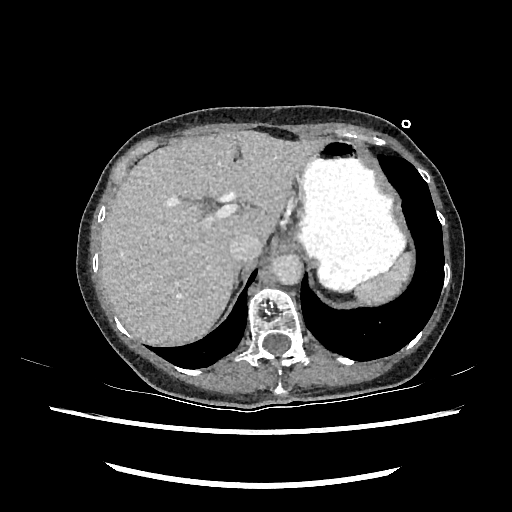 Computed tomography
{"liver": ["101:131:324:344"]}